CT. Field of view 341x341 mm. 512x512 px. Liver. 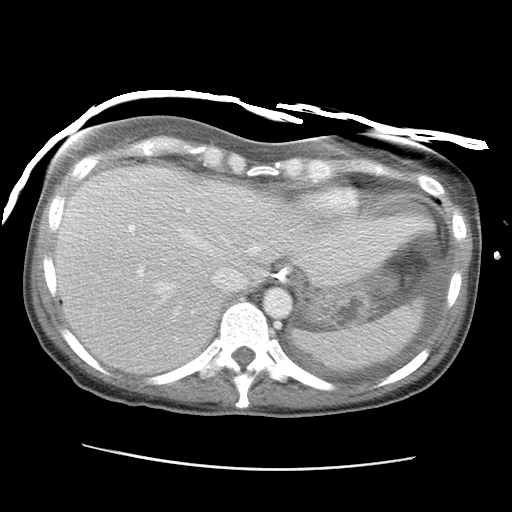

The liver appears at {"x1": 53, "y1": 164, "x2": 433, "y2": 373}.